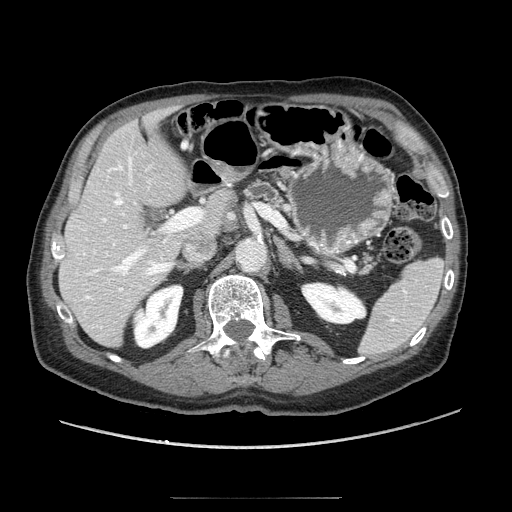

CT. 512x512.

pancreas: 245 182 281 207, 361 255 373 272